Image width 240 mm
FLAIR magnetic resonance.
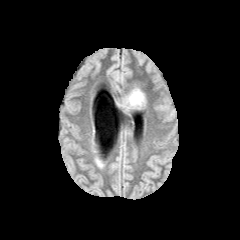
T1-weighted MR.
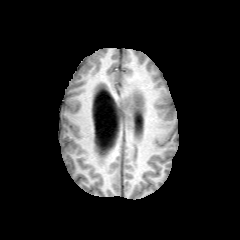
Post-contrast T1-weighted magnetic resonance.
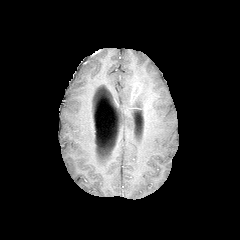
T2-weighted MR.
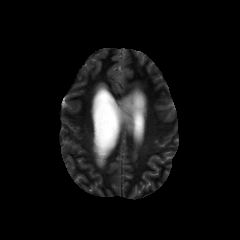
The edema is bounded by bbox(116, 81, 147, 112). The enhancing tumor appears at bbox(130, 89, 140, 104).